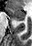 MR image, Medial temporal lobe, Image size 32x46
The anterior hippocampus is at x1=8, y1=8, x2=25, y2=19. The posterior hippocampus is at x1=16, y1=20, x2=24, y2=20.